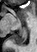 MRI slice.
* posterior hippocampus: {"x1": 11, "y1": 30, "x2": 28, "y2": 44}